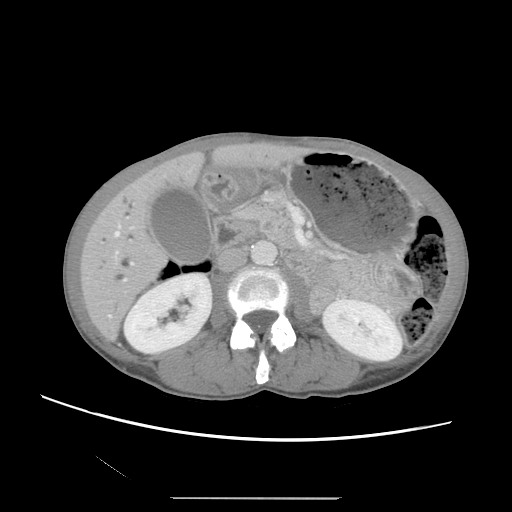
CT.
Pancreas — 239:194:297:248.